Image width 400 mm. Computed tomography. Abdomen. Slice 509 of 771.
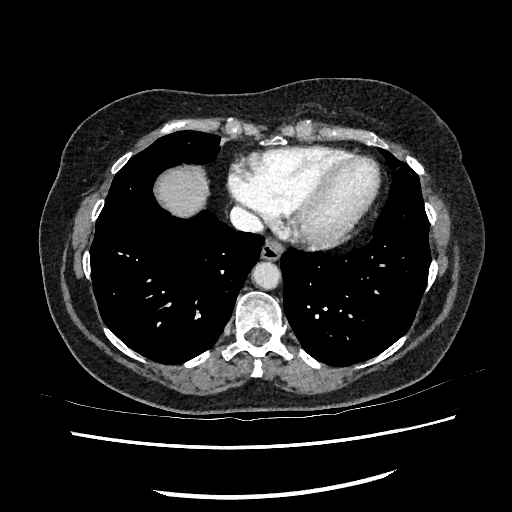 Liver at 158,168,206,215.